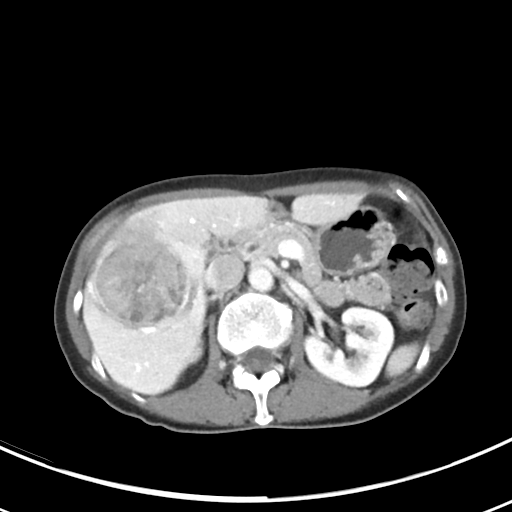
512x512 | CT image
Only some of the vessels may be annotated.
Liver tumor = 89, 211, 201, 331.